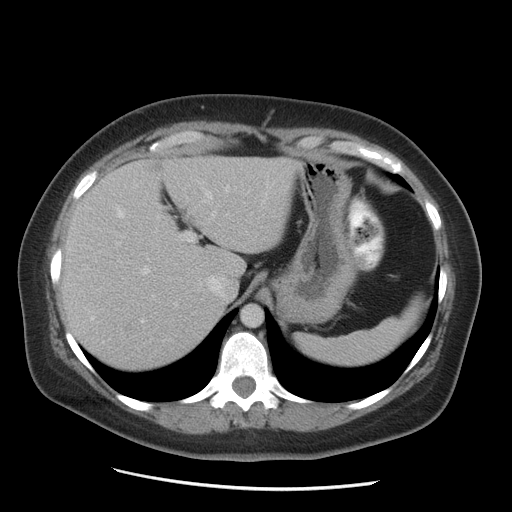

512x512 px; Abdomen; Computed tomography
The liver appears at 60,156,302,369. The liver lesion appears at 150,159,159,168.